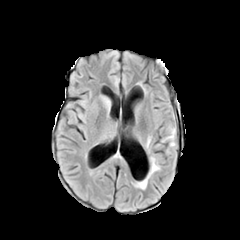
FLAIR MRI.
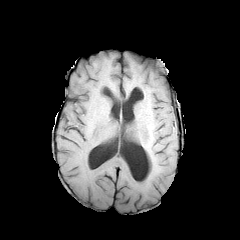
T1-weighted MR image.
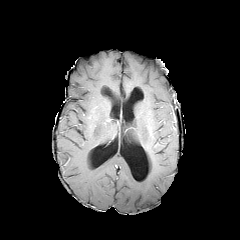
Same slice, post-contrast T1-weighted magnetic resonance.
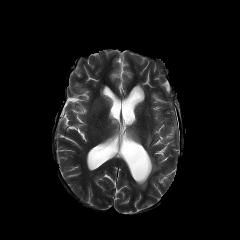
T2-weighted MR.
Head; 240x240 px
<segmentation>
  <edema>(136,136,161,189), (161,126,175,146)</edema>
</segmentation>